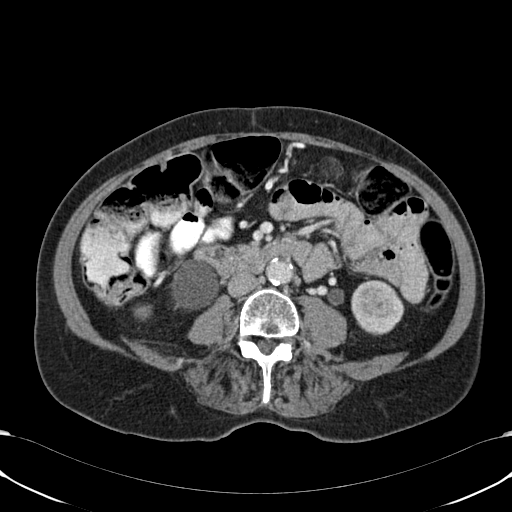
Image size 512x512. CT scan slice.
<segmentation>
  <kidney>rect(137, 300, 158, 322); rect(352, 281, 403, 333); rect(177, 291, 216, 312)</kidney>
</segmentation>